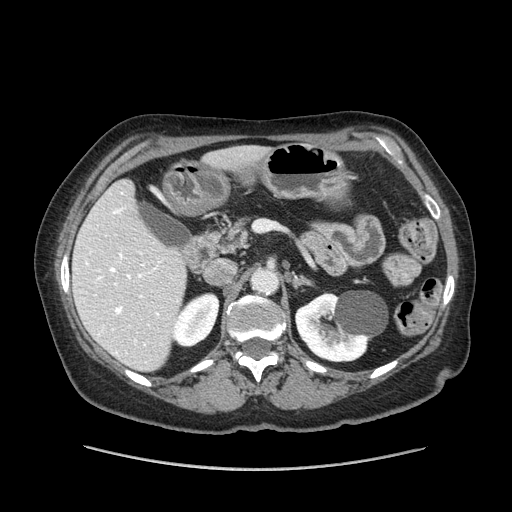
Computed tomography; Abdomen; 512x512
The pancreas is located at rect(218, 218, 252, 253).